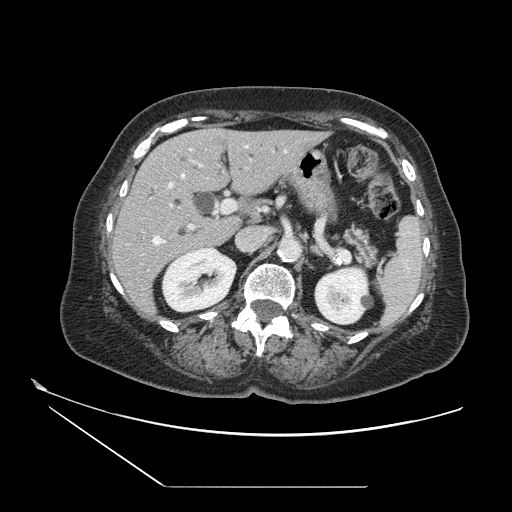 CT slice, 512x512
pancreas:
  - 344, 229, 376, 265